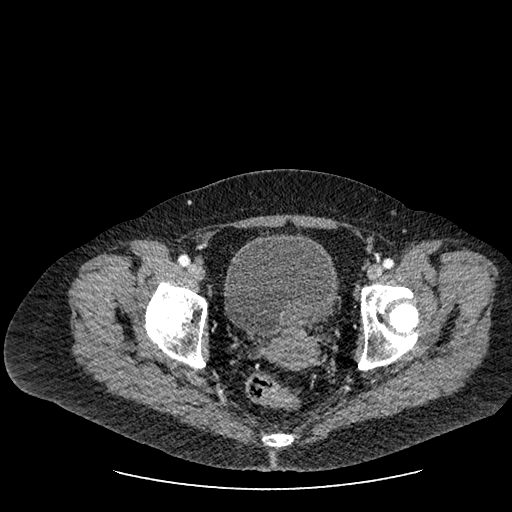
CT; 512x512; Lower abdomen

<segmentation>
  <urinary_bladder><bbox>225, 233, 337, 337</bbox></urinary_bladder>
</segmentation>